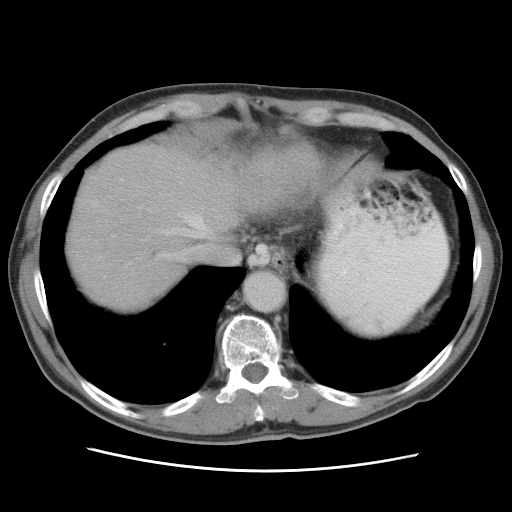

Computed tomography | Liver

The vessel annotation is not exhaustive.
Hepatic vessel at x1=139, y1=206, x2=141, y2=208; x1=158, y1=245, x2=240, y2=264; x1=126, y1=263, x2=130, y2=266; x1=163, y1=213, x2=212, y2=236; x1=120, y1=179, x2=122, y2=180.